Slice index 99 | Brain
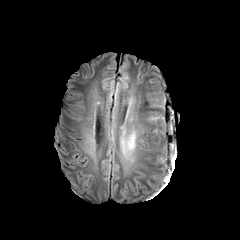
FLAIR MRI.
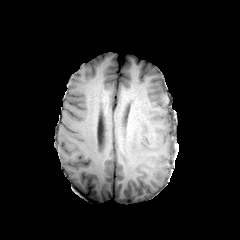
T1-weighted MR image.
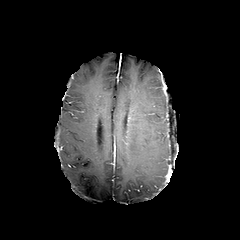
Post-contrast T1-weighted magnetic resonance.
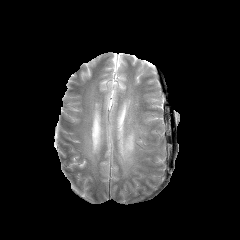
Same slice, T2-weighted MR image.
The edema is located at 121,131,135,157.